512x512 px | CT scan slice
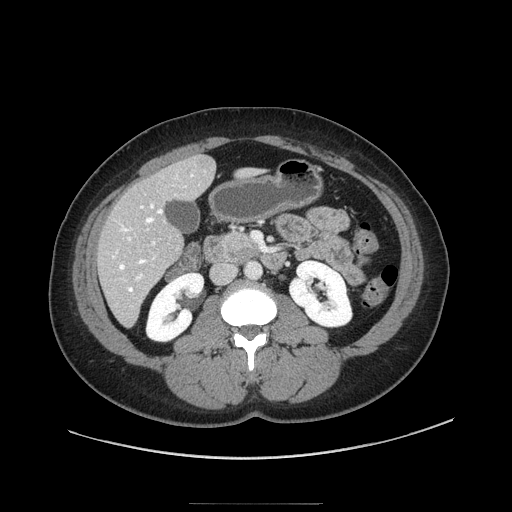
Pancreas at 221 230 260 264.
Pancreatic tumor at 226 242 257 265.